CT image, Abdomen, Slice index 15, Image size 512x512
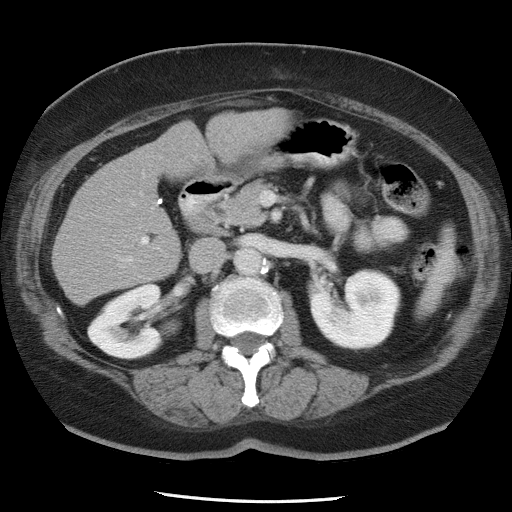 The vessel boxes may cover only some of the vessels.
Hepatic vessel = (x1=142, y1=237, x2=147, y2=242).